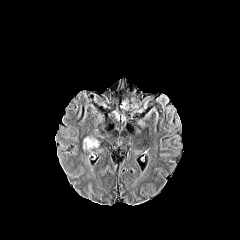
FLAIR magnetic resonance.
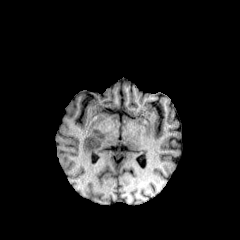
Same slice, T1-weighted magnetic resonance.
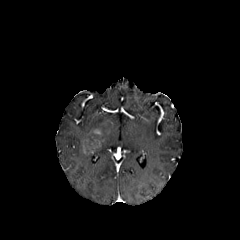
Same slice, post-contrast T1-weighted MR.
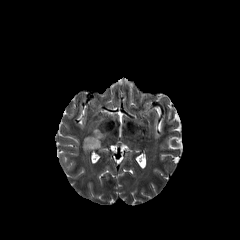
T2-weighted MR image.
Brain
{"enhancing_tumor": ["box(82, 138, 100, 154)"], "non-enhancing_tumor_core": ["box(84, 128, 103, 145)"]}